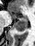 Medial temporal lobe; MR image

Posterior hippocampus at [13, 21, 27, 32].
Anterior hippocampus at [11, 14, 27, 20].